FLAIR MR.
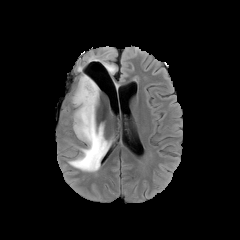
T1-weighted MR.
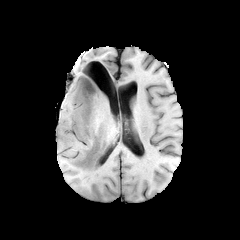
Post-contrast T1-weighted MR image.
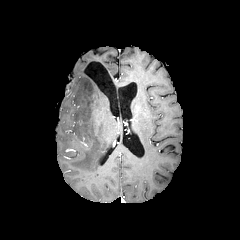
T2-weighted MR.
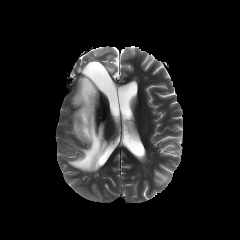
Head
<segmentation>
  <edema>(88, 54, 116, 74), (68, 74, 111, 171)</edema>
</segmentation>